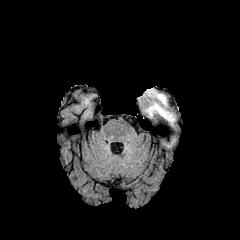
FLAIR MR image.
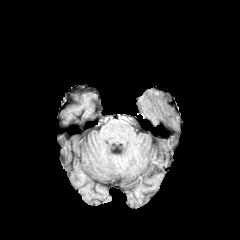
T1-weighted magnetic resonance.
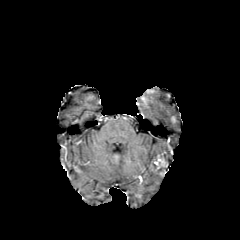
Post-contrast T1-weighted MRI of the same slice.
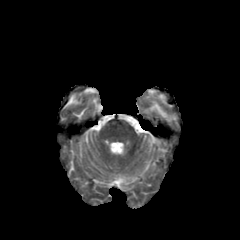
T2-weighted MR of the same slice.
Edema at bbox(145, 101, 172, 123); bbox(153, 93, 166, 106).